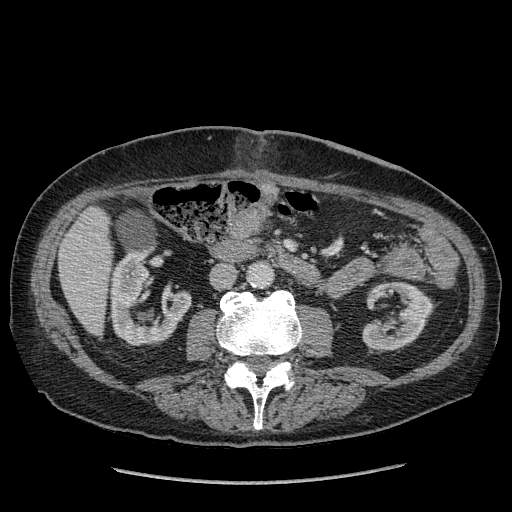 CT image, 512x512, Liver
{
  "liver": [
    "<box>58,207,112,334</box>"
  ],
  "kidney": [
    "<box>111,252,190,344</box>",
    "<box>363,282,432,349</box>"
  ]
}